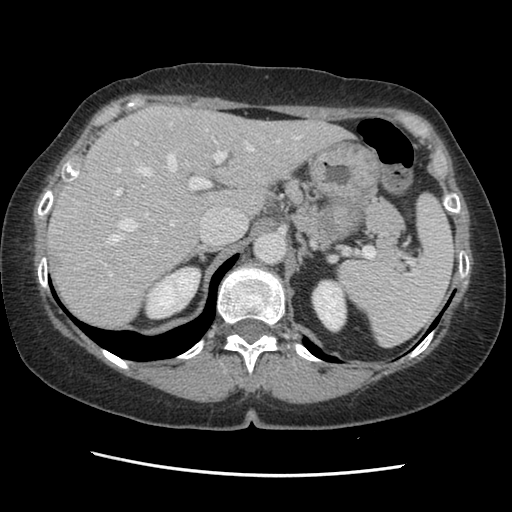 512x512, CT
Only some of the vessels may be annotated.
<segmentation partial="true">
  <hepatic_vessel shown="15" total="18">left=115, top=189, right=121, bottom=194; left=116, top=168, right=120, bottom=171; left=293, top=136, right=300, bottom=138; left=169, top=122, right=172, bottom=125; left=119, top=219, right=136, bottom=230; left=276, top=140, right=279, bottom=142; left=244, top=141, right=252, bottom=150; left=213, top=151, right=226, bottom=162; left=138, top=164, right=150, bottom=174; left=168, top=154, right=176, bottom=170; left=189, top=177, right=209, bottom=188; left=170, top=220, right=174, bottom=225; left=110, top=235, right=121, bottom=243; left=154, top=238, right=157, bottom=242; left=135, top=141, right=137, bottom=144</hepatic_vessel>
</segmentation>